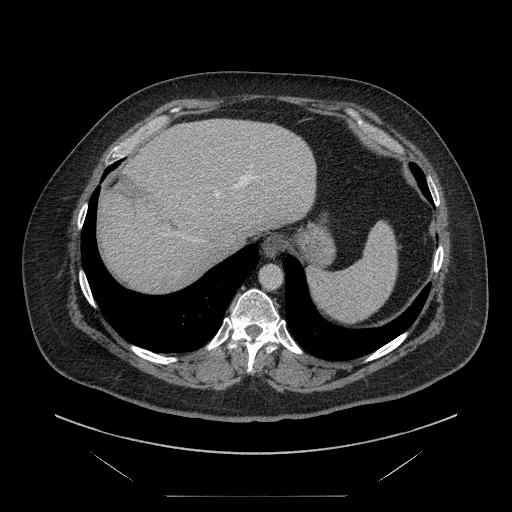 CT image | Liver
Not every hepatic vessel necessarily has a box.
• hepatic vessel: [x1=237, y1=196, x2=240, y2=197], [x1=214, y1=190, x2=224, y2=198], [x1=232, y1=164, x2=259, y2=193], [x1=172, y1=232, x2=204, y2=242]
• liver tumor: [x1=113, y1=176, x2=153, y2=207]